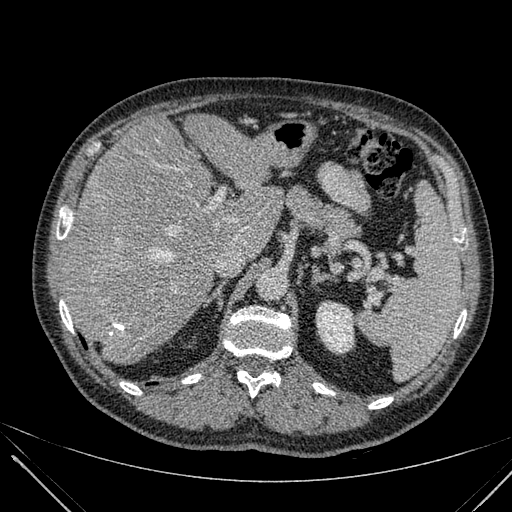 512x512 px, Abdomen, CT image
Segmented structures:
* liver: bbox=[62, 114, 283, 364]
* kidney: bbox=[317, 303, 353, 352]